Computed tomography, Slice 41/93, Image width 428 mm 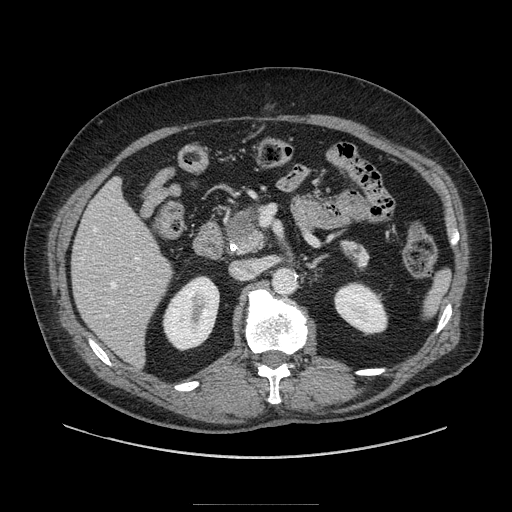

pancreas: rect(341, 241, 368, 267); rect(229, 208, 265, 253) | pancreatic tumor: rect(227, 211, 251, 239)